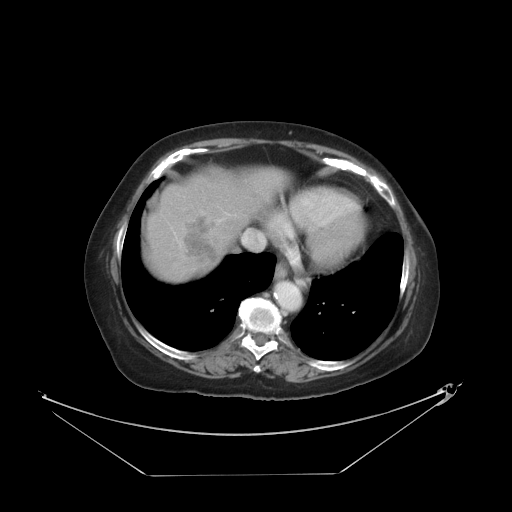
512x512 px. CT. Abdomen.

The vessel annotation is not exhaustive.
The hepatic vessel lies within bbox=[242, 229, 264, 248]. The liver tumor is bounded by bbox=[183, 218, 214, 258].